Head
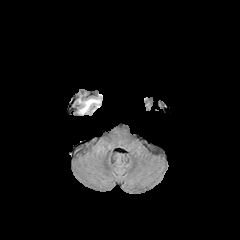
FLAIR MRI.
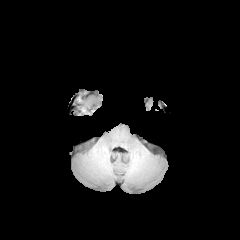
T1-weighted MRI.
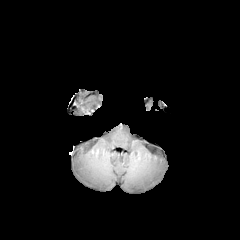
Same slice, post-contrast T1-weighted MRI.
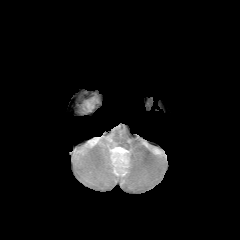
Same slice, T2-weighted MR.
<segmentation>
  <edema>(82, 98, 97, 112)</edema>
</segmentation>